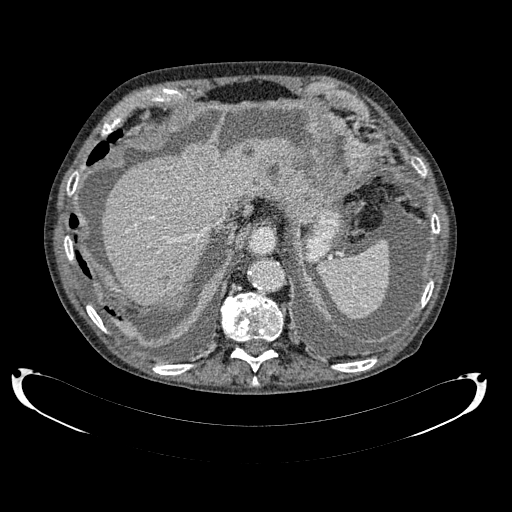

Computed tomography, Image size 512x512, Abdomen

Liver = 101,139,294,304.